CT | 512x512 px | Abdomen
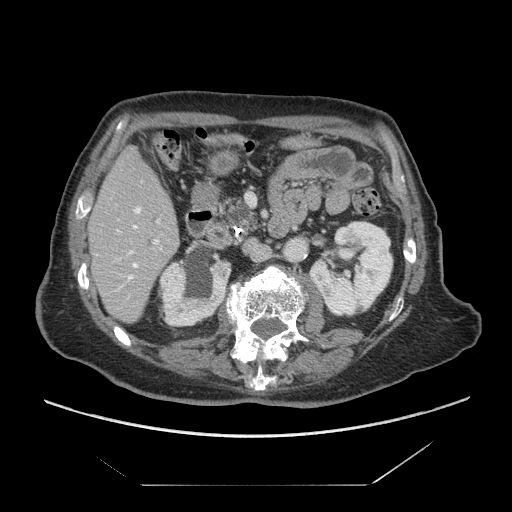 Annotated regions:
* pancreas: region(216, 192, 264, 241)